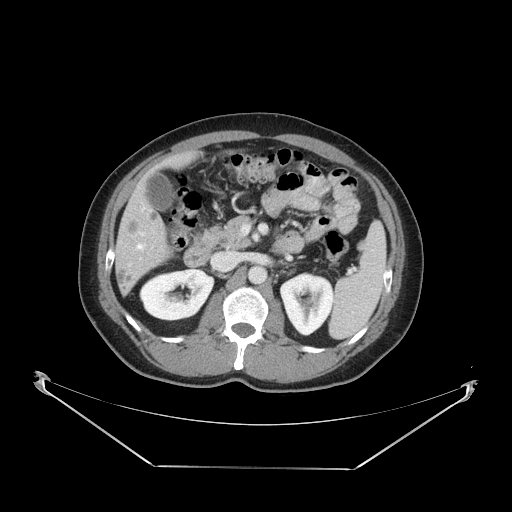 Image size 512x512; CT image
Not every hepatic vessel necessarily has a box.
* hepatic vessel: [138, 245, 142, 247]